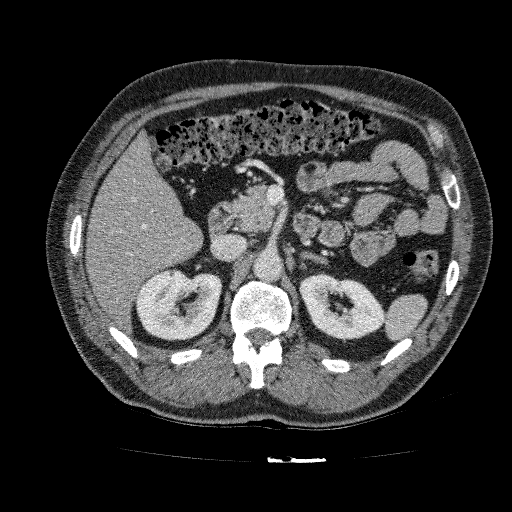
CT image
{"liver": ["[x1=86, y1=131, x2=203, y2=332]"], "kidney": ["[x1=300, y1=275, x2=384, y2=338]", "[x1=137, y1=271, x2=220, y2=339]"]}